CT. 512x512 px. Slice 97 of 129.

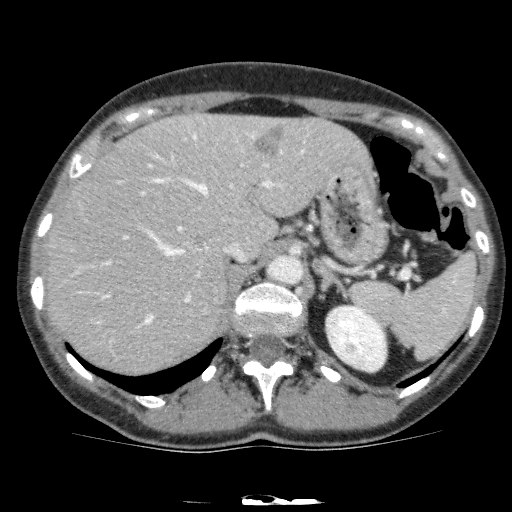

<segmentation>
  <kidney>box=[326, 306, 386, 370]</kidney>
  <liver>box=[44, 113, 375, 371]</liver>
  <hepatic_lesion>box=[187, 232, 209, 253]; box=[251, 123, 286, 159]</hepatic_lesion>
</segmentation>